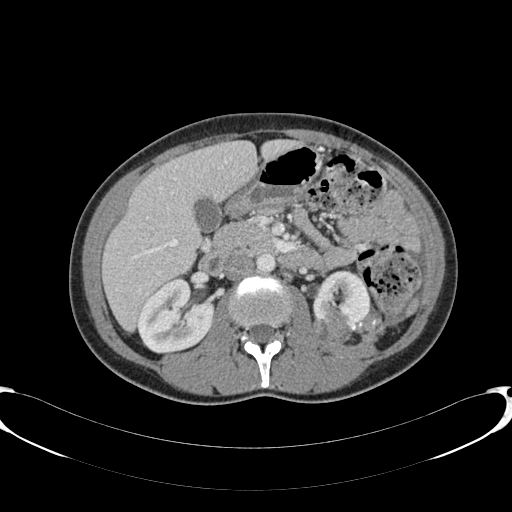

CT
{
  "kidney": [
    "311:272:369:343",
    "139:280:212:351"
  ],
  "liver": [
    "103:141:257:330",
    "261:140:302:160"
  ]
}